Abdomen; Computed tomography
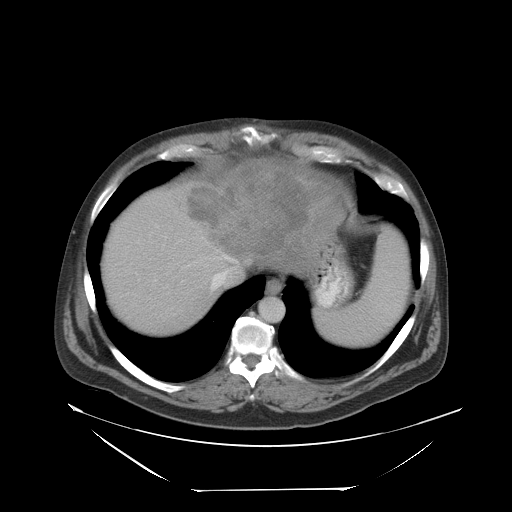

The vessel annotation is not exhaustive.
The liver tumor is at (187,166,309,258). 2 hepatic vessel regions appear at (222,255,234,261), (211,270,228,289).